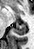

Magnetic resonance; Hippocampus
{"posterior_hippocampus": ["[13,24,25,35]"]}